FLAIR MRI.
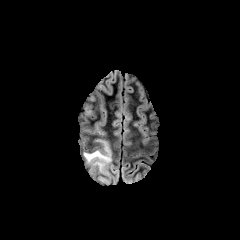
T1-weighted magnetic resonance.
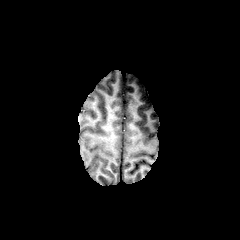
Post-contrast T1-weighted MR image.
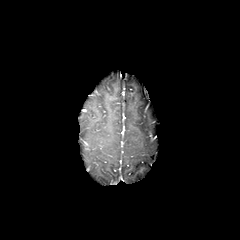
T2-weighted MR.
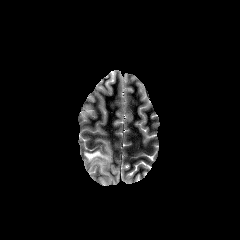
Head
edema: box=[84, 139, 111, 172]